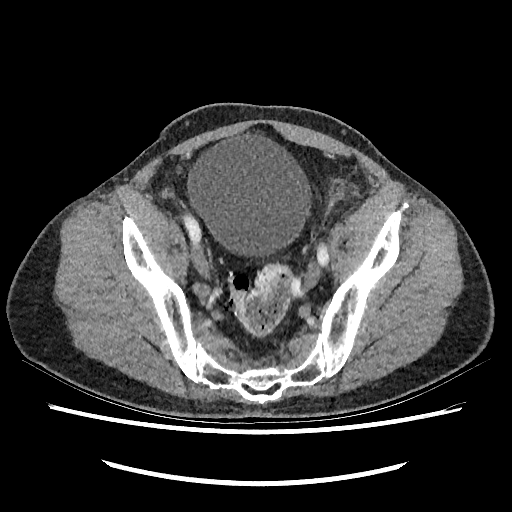 512x512; Pelvis; CT image
Urinary bladder — rect(187, 131, 311, 258).